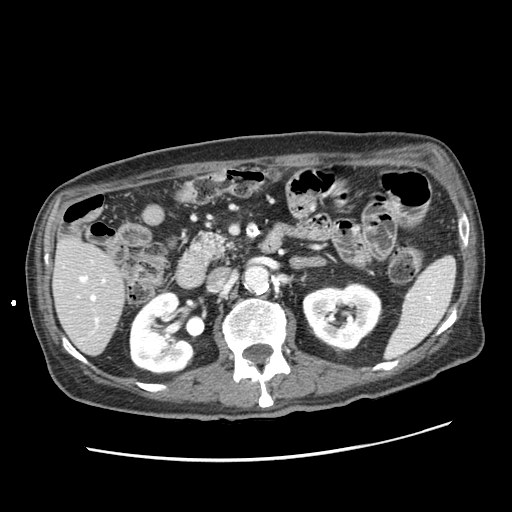

Computed tomography, 512x512 px
Pancreas — (x1=198, y1=233, x2=231, y2=260).